Head. 240x240.
FLAIR MR.
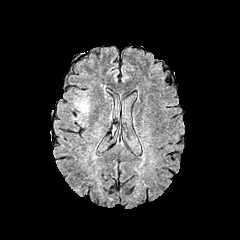
T1-weighted MR image.
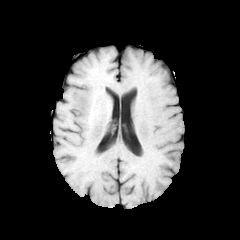
Post-contrast T1-weighted MR.
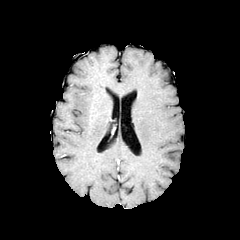
T2-weighted MR.
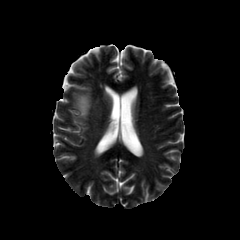
<segmentation>
  <edema>l=76, t=97, r=88, b=112</edema>
</segmentation>